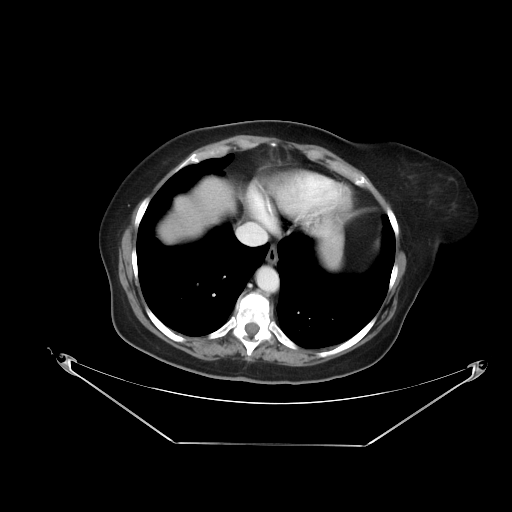 CT image
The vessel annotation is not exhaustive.
5 hepatic vessel regions appear at bbox(257, 215, 258, 217); bbox(315, 178, 327, 183); bbox(263, 205, 272, 224); bbox(249, 191, 262, 204); bbox(239, 227, 259, 244).